FLAIR MR image.
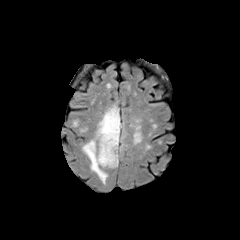
T1-weighted MR.
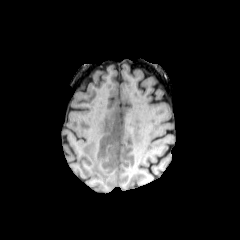
Post-contrast T1-weighted MR.
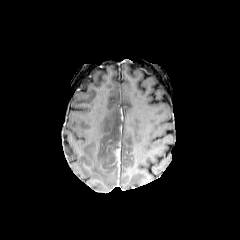
T2-weighted MR image.
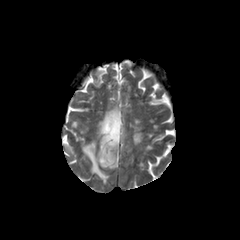
Head
The non-enhancing tumor core lies within x1=109, y1=142, x2=119, y2=167. 2 edema regions are bounded by x1=121, y1=128, x2=125, y2=147; x1=82, y1=105, x2=123, y2=184. The enhancing tumor is located at x1=115, y1=143, x2=120, y2=169.